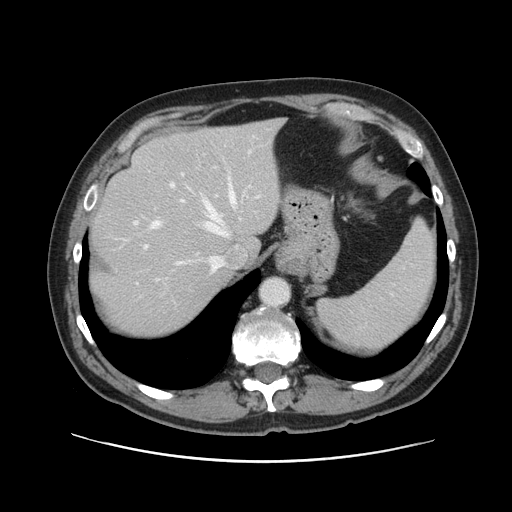

CT; Liver

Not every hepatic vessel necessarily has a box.
12 hepatic vessel regions are located at [200,192,201,194], [249,150,251,152], [181,173,183,174], [182,200,184,201], [134,221,137,223], [171,182,173,186], [229,187,234,205], [210,257,222,270], [144,245,147,248], [151,221,159,228], [178,262,184,263], [204,199,226,234].